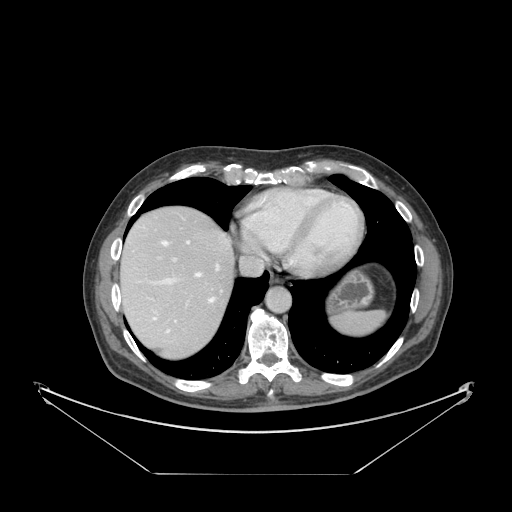 CT scan slice.
Spleen — 331,311,386,337.